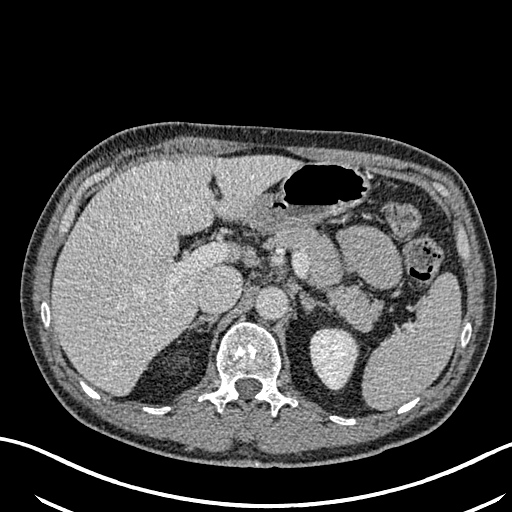 Abdomen, Computed tomography

Liver = bbox=[52, 155, 300, 393].
Kidney = bbox=[311, 330, 356, 388].